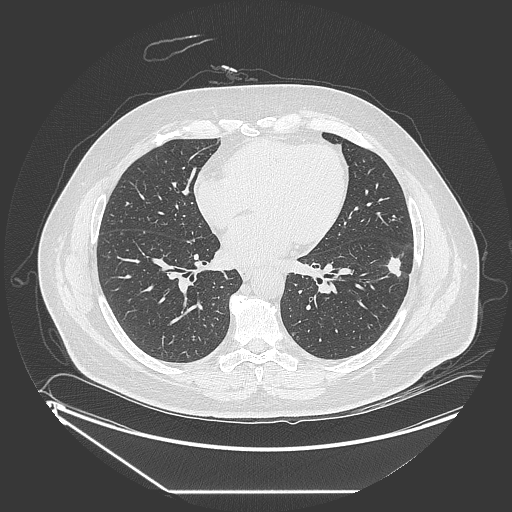 Lung | Image size 512x512 | Computed tomography
<segmentation>
  <lung_tumor>(387,257,401,276)</lung_tumor>
</segmentation>